512x512; Liver; CT slice; Slice 357/761

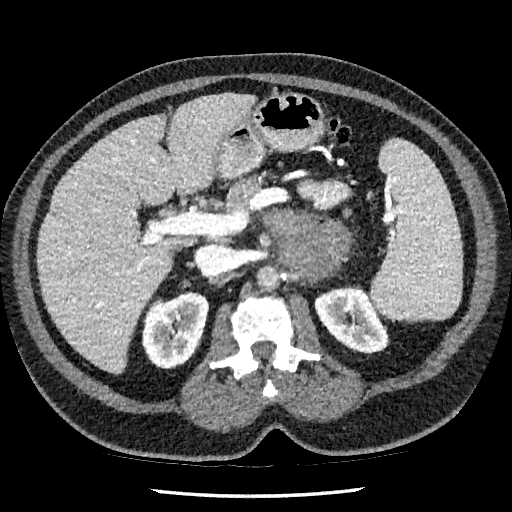 Kidney: bounding box (143,293,207,367), (315,289,387,352).
Liver: bounding box (39,94,254,371).